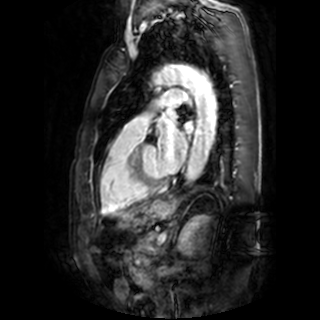
MRI | 320x320 | Cardiac
Left atrium at x1=166, y1=110, x2=176, y2=118; x1=184, y1=122, x2=191, y2=131; x1=158, y1=126, x2=187, y2=174.